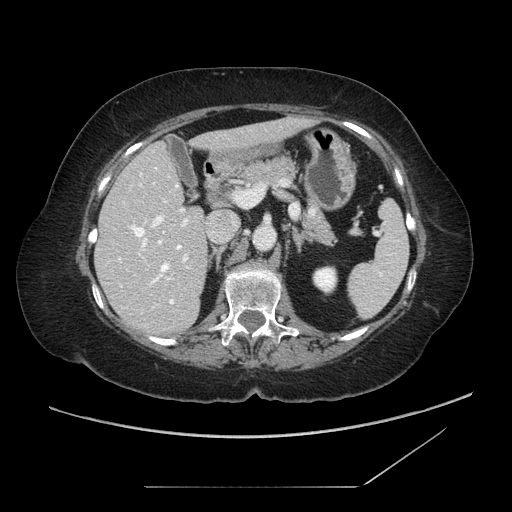

Image size 512x512; CT image; Abdomen
pancreas:
  - (210,156,299,206)
  - (301,195,338,246)